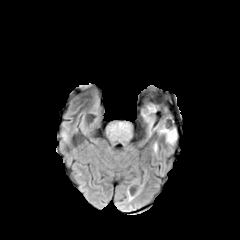
FLAIR MRI.
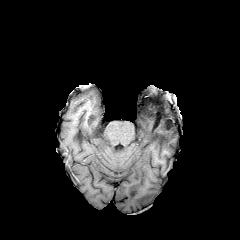
T1-weighted magnetic resonance of the same slice.
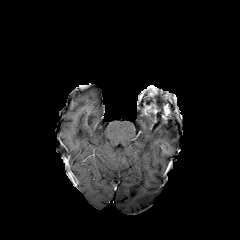
Same slice, post-contrast T1-weighted magnetic resonance.
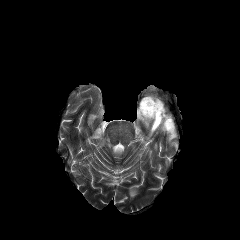
T2-weighted magnetic resonance of the same slice.
Head
Non-enhancing tumor core — x1=142, y1=104, x2=169, y2=129.
Edema — x1=144, y1=118, x2=154, y2=133; x1=153, y1=118, x2=176, y2=144.
Enhancing tumor — x1=142, y1=104, x2=157, y2=117.